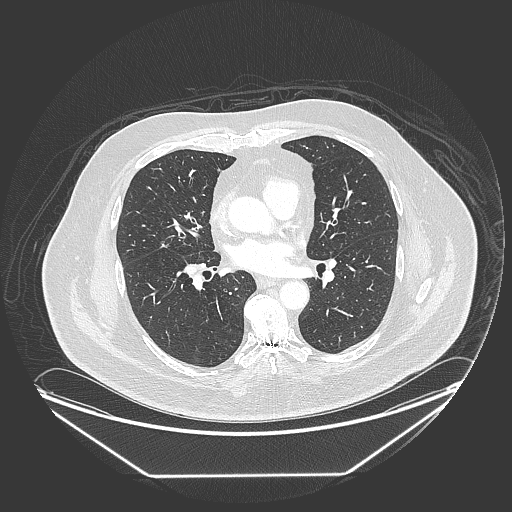 CT slice

- lung tumor: box=[158, 241, 168, 248]